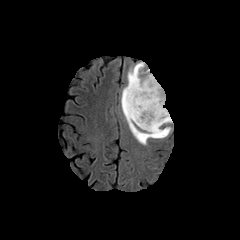
FLAIR MR.
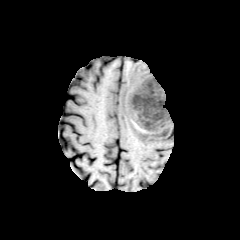
T1-weighted magnetic resonance.
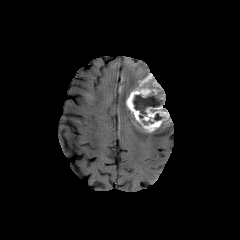
Same slice, post-contrast T1-weighted MR.
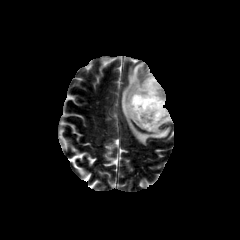
Same slice, T2-weighted MRI.
Brain
<segmentation>
  <edema>left=120, top=61, right=171, bottom=145</edema>
  <enhancing_tumor>left=126, top=73, right=172, bottom=134</enhancing_tumor>
  <non-enhancing_tumor_core>left=133, top=95, right=159, bottom=114</non-enhancing_tumor_core>
</segmentation>